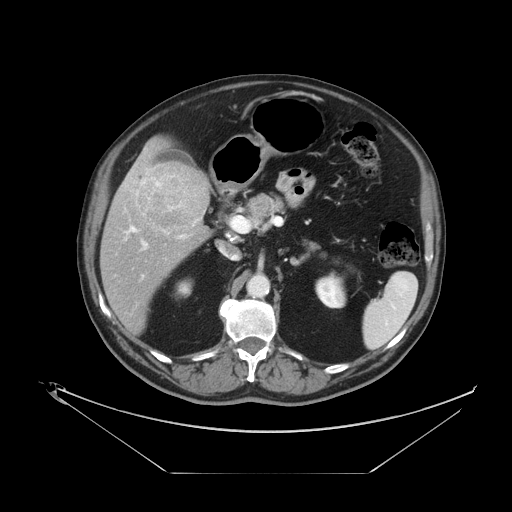 Computed tomography

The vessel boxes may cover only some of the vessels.
The liver tumor is located at <box>137,163,209,228</box>. 10 hepatic vessel regions appear at <box>142,241,147,249</box>, <box>193,223,194,225</box>, <box>178,234,187,237</box>, <box>133,169,150,185</box>, <box>142,214,144,215</box>, <box>142,275,143,278</box>, <box>133,191,138,194</box>, <box>124,184,126,186</box>, <box>124,226,138,239</box>, <box>163,229,169,235</box>.